CT slice | Image size 512x512 | Abdomen | Field of view 419x419 mm
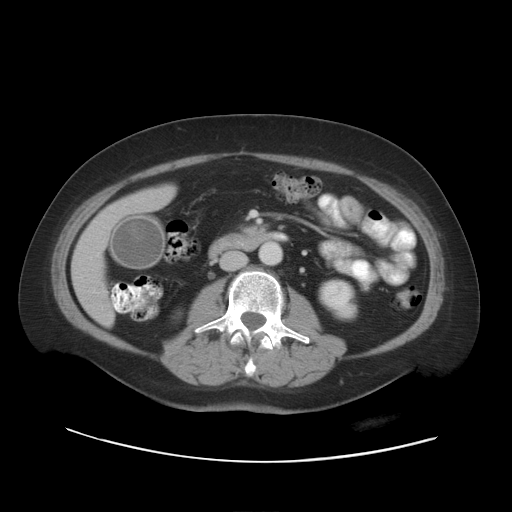

{
  "pancreas": [
    "244:226:263:236"
  ]
}